Field of view 477 mm wide, 3.00 mm slice spacing | CT scan slice 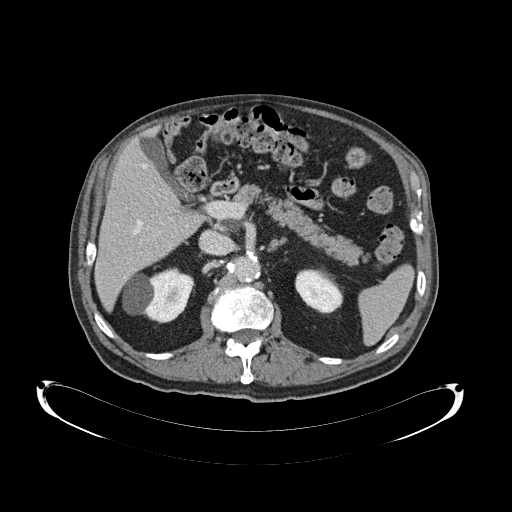

Pancreas = box=[217, 221, 232, 233]; box=[233, 184, 369, 266].
Pancreatic tumor = box=[221, 219, 243, 232].